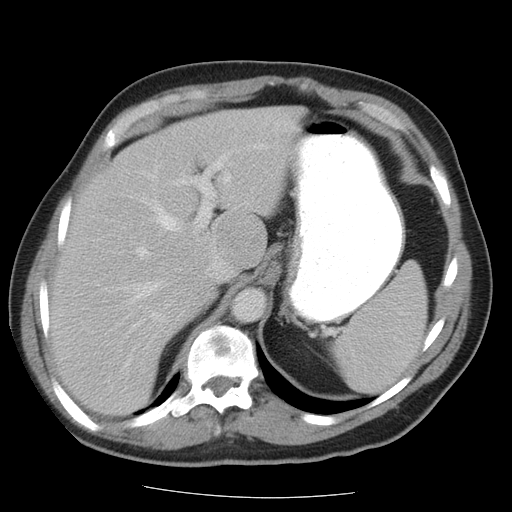 CT | Image size 512x512 | Abdomen
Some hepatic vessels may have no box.
The top 15 hepatic vessel regions (of 16) appear at x1=179, y1=169, x2=215, y2=227; x1=143, y1=171, x2=155, y2=177; x1=131, y1=282, x2=158, y2=302; x1=211, y1=156, x2=226, y2=169; x1=255, y1=143, x2=267, y2=148; x1=231, y1=196, x2=233, y2=199; x1=132, y1=321, x2=141, y2=328; x1=138, y1=248, x2=149, y2=256; x1=125, y1=287, x2=129, y2=289; x1=248, y1=146, x2=250, y2=150; x1=153, y1=200, x2=180, y2=230; x1=224, y1=175, x2=231, y2=182; x1=152, y1=313, x2=163, y2=319; x1=123, y1=360, x2=129, y2=368; x1=130, y1=284, x2=137, y2=286. The liver tumor is at x1=215, y1=212, x2=267, y2=268.